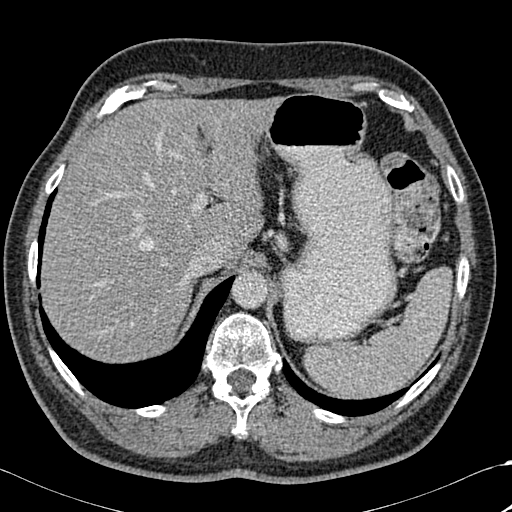

Abdomen. Computed tomography. lung:
  - [x1=39, y1=276, x2=234, y2=408]
  - [x1=37, y1=189, x2=56, y2=287]
  - [x1=414, y1=355, x2=439, y2=382]
  - [x1=283, y1=360, x2=408, y2=416]
bone:
  - [x1=50, y1=351, x2=82, y2=393]
  - [x1=457, y1=258, x2=468, y2=296]
  - [x1=46, y1=166, x2=63, y2=193]
  - [x1=447, y1=167, x2=463, y2=201]
  - [x1=399, y1=365, x2=438, y2=406]
  - [x1=379, y1=91, x2=412, y2=110]
  - [x1=314, y1=409, x2=343, y2=422]
  - [x1=98, y1=83, x2=147, y2=116]
  - [x1=203, y1=313, x2=281, y2=434]
  - [x1=137, y1=405, x2=164, y2=416]
  - [x1=28, y1=241, x2=37, y2=280]
liver:
  - [x1=41, y1=99, x2=275, y2=362]